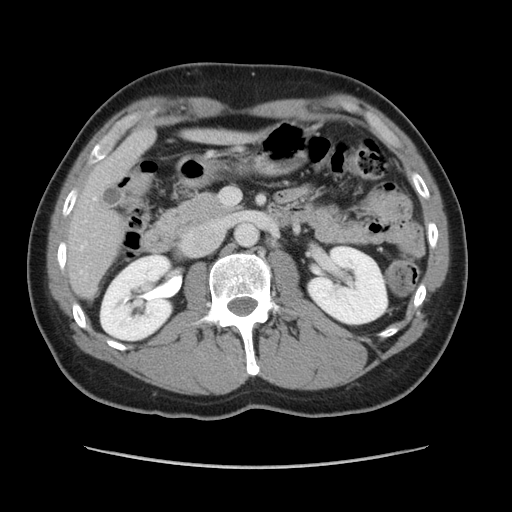
CT slice.

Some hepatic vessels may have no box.
Hepatic vessel at 94, 197, 95, 199; 81, 242, 87, 249.